Slice 36/155; 240x240; Image width 240 mm
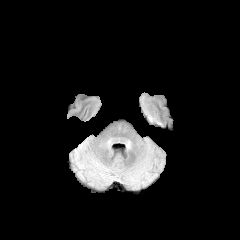
FLAIR magnetic resonance.
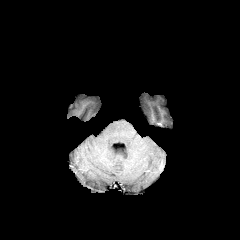
T1-weighted MR.
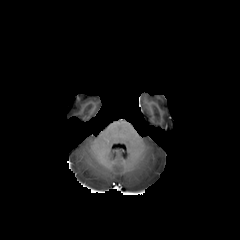
Post-contrast T1-weighted MR.
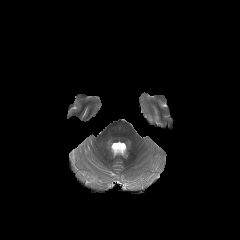
T2-weighted MRI.
2 edema regions appear at rect(126, 180, 142, 185); rect(142, 100, 160, 123).